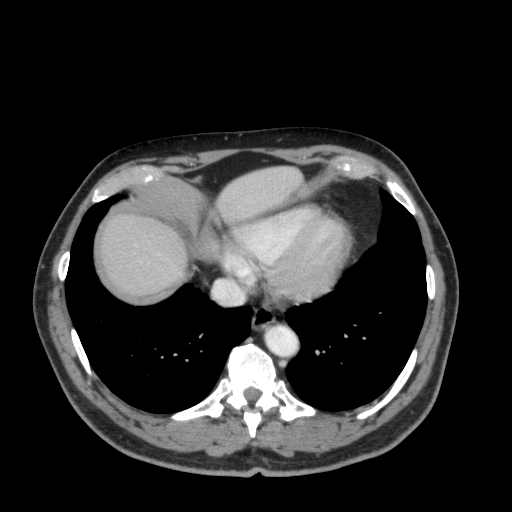 CT. Abdomen. 512x512.
2 liver regions appear at 100,213,186,301; 220,167,302,220.